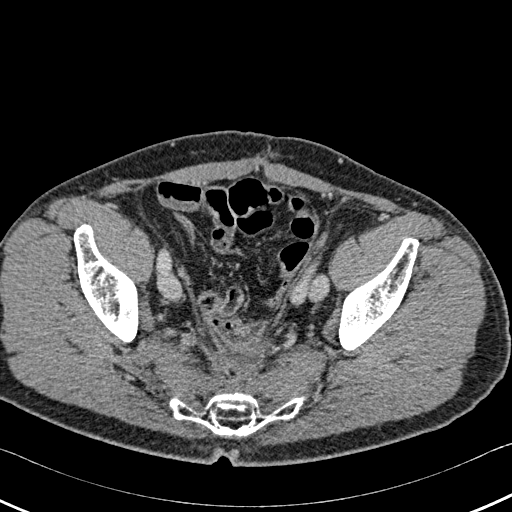 CT, 512x512

• bone: x1=339 y1=238 x2=418 y2=350, x1=170 y1=392 x2=304 y2=435, x1=74 y1=224 x2=137 y2=342